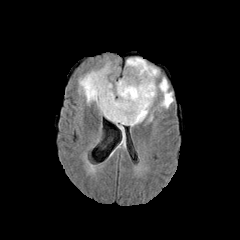
FLAIR MR.
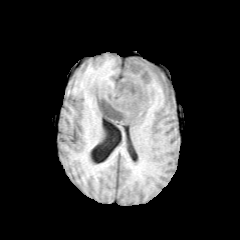
T1-weighted magnetic resonance.
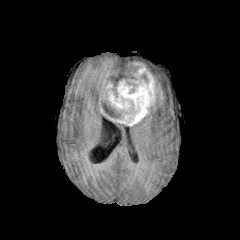
Post-contrast T1-weighted MR.
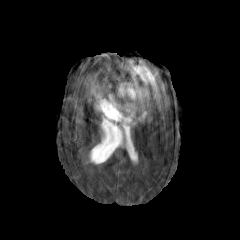
T2-weighted magnetic resonance.
Head
Annotated regions:
* edema: 112, 121, 125, 147; 130, 106, 153, 127; 78, 62, 111, 114; 119, 57, 173, 110
* non-enhancing tumor core: 100, 101, 121, 118
* enhancing tumor: 100, 62, 156, 126